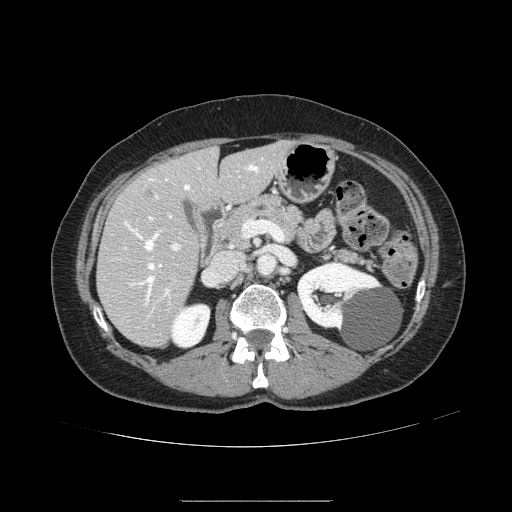
512x512 px. CT image.

pancreas: region(206, 194, 303, 262); region(319, 246, 377, 272)